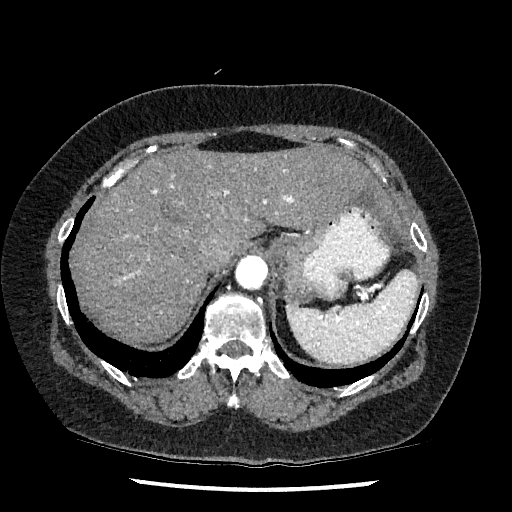
512x512 px; CT slice
Findings:
• liver: 74 147 396 342
• hepatic lesion: 356 191 392 223